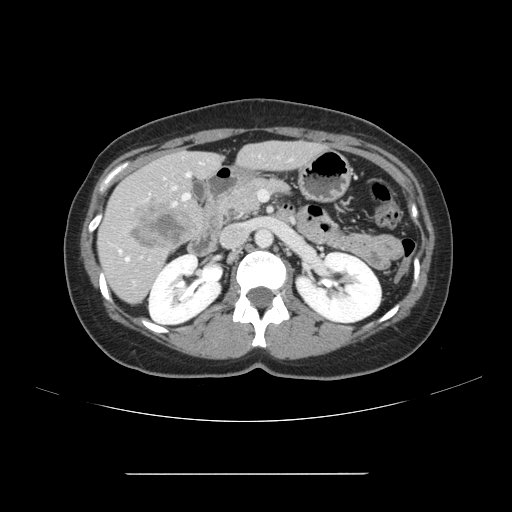

CT slice. Liver. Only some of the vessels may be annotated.
Hepatic vessel: bounding box bbox(200, 162, 202, 164); bbox(186, 173, 189, 176); bbox(172, 202, 176, 205); bbox(119, 250, 121, 252); bbox(173, 187, 176, 189); bbox(182, 193, 188, 199); bbox(126, 257, 128, 261).
Liver tumor: bounding box bbox(133, 200, 193, 247).